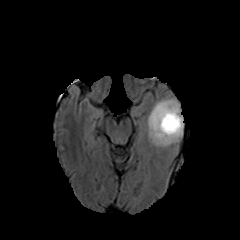
FLAIR MR.
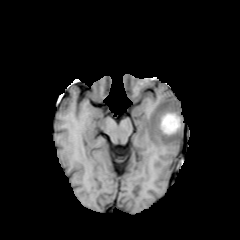
T1-weighted MR image of the same slice.
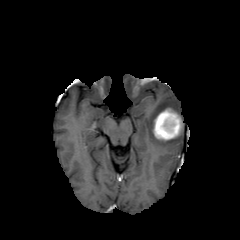
Same slice, post-contrast T1-weighted magnetic resonance.
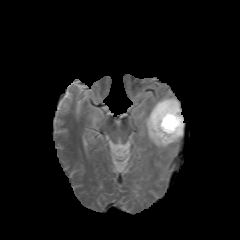
T2-weighted magnetic resonance.
The enhancing tumor lies within box=[160, 113, 179, 134]. The non-enhancing tumor core is at box=[152, 100, 179, 137]. The edema lies within box=[140, 92, 183, 151].